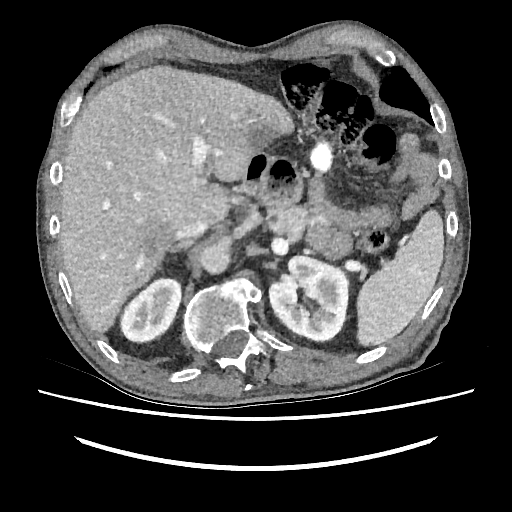 CT image | Image size 512x512
Hepatic lesion = <box>140,221,169,255</box>, <box>245,122,279,151</box>.
Liver = <box>60,67,293,331</box>.
Kidney = <box>121,279,180,341</box>, <box>269,256,347,340</box>.